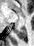 Image size 34x46, Hippocampus, MR
Posterior hippocampus = (16,28,26,39).